Slice 451 of 687; Image width 700 mm; Computed tomography; Abdomen; Image size 512x512

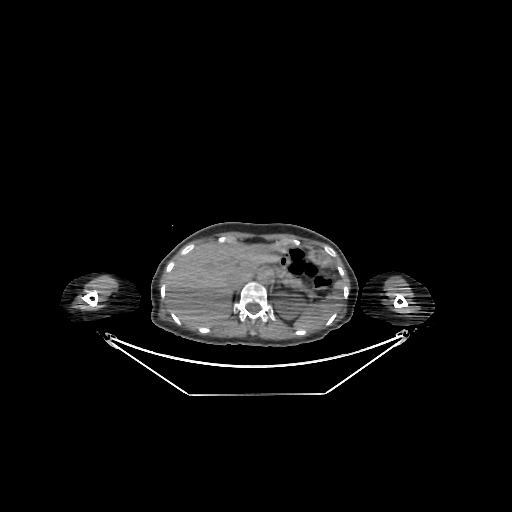
<segmentation>
  <kidney>l=274, t=291, r=308, b=318</kidney>
  <liver>l=163, t=241, r=281, b=328</liver>
</segmentation>